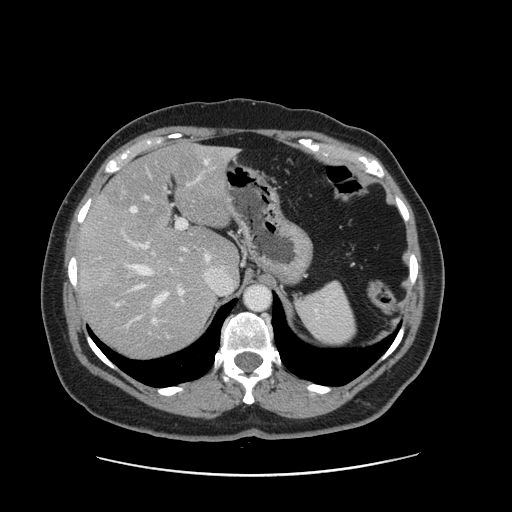
CT
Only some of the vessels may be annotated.
The most prominent 15 hepatic vessel regions (of 16) are bounded by 129 240 133 243, 145 196 148 199, 194 176 200 182, 183 248 186 250, 117 304 119 305, 176 218 187 228, 154 292 167 305, 138 243 148 247, 134 284 143 289, 204 159 209 163, 233 150 234 151, 179 288 183 294, 132 317 139 320, 129 264 151 274, 152 319 156 323. The liver tumor is bounded by 108 265 130 288.